FLAIR MR image.
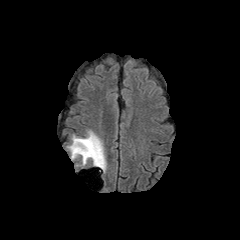
T1-weighted MR.
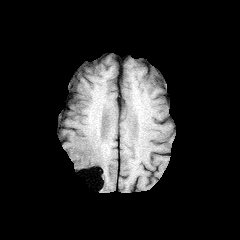
Post-contrast T1-weighted MR.
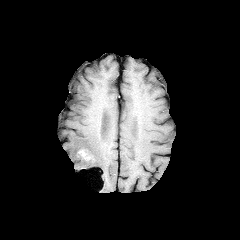
T2-weighted MRI.
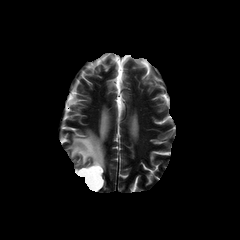
Enhancing tumor = <bbox>78, 149, 94, 161</bbox>.
Non-enhancing tumor core = <bbox>91, 159, 101, 169</bbox>.
Edema = <bbox>67, 128, 107, 172</bbox>.